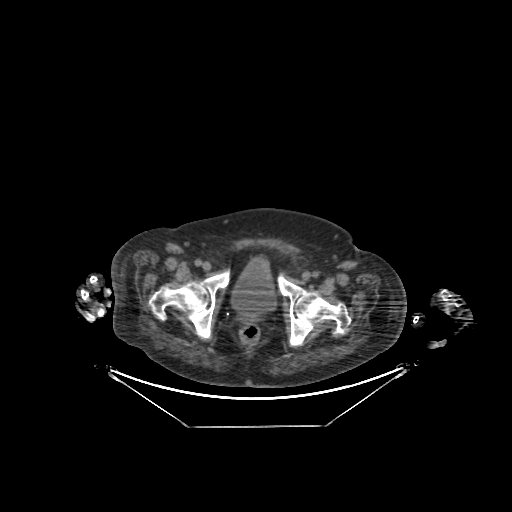
Computed tomography.
The urinary bladder appears at l=231, t=254, r=276, b=317.